FLAIR MR.
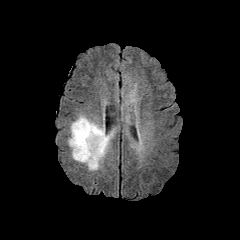
T1-weighted magnetic resonance.
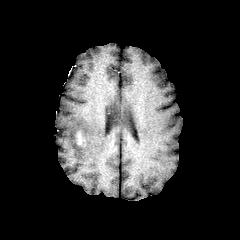
Post-contrast T1-weighted MRI.
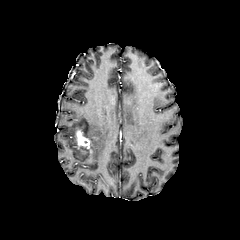
T2-weighted MR.
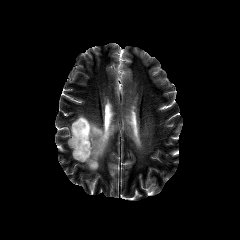
enhancing_tumor:
  - (76,131,90,148)
edema:
  - (124,116,135,123)
  - (66,114,116,171)
non-enhancing_tumor_core:
  - (75,141,91,153)